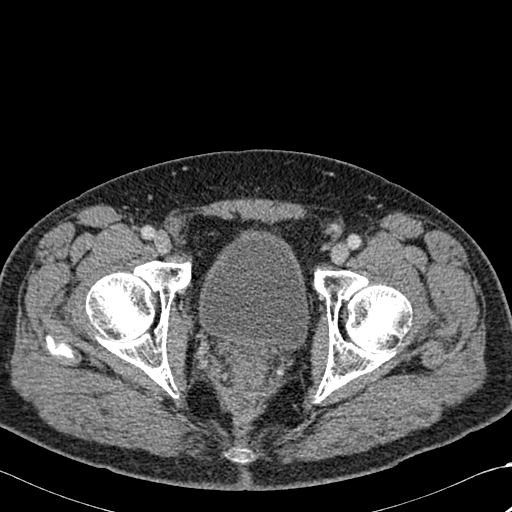 CT scan slice

Annotated regions:
- bone: 86 261 190 394, 46 336 72 358, 314 270 411 400, 235 450 246 462